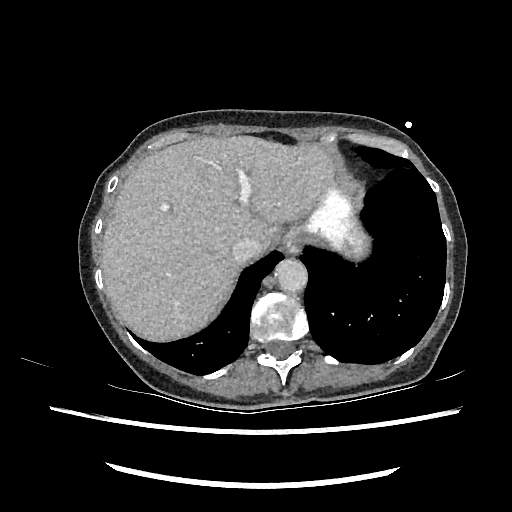

CT slice. Abdomen. Liver — x1=103, y1=136, x2=333, y2=338.